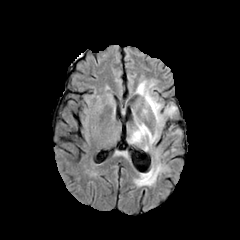
FLAIR MR.
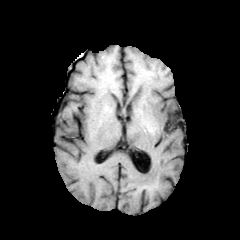
Same slice, T1-weighted MRI.
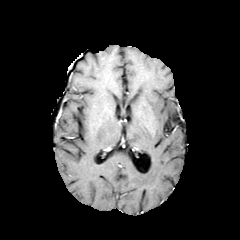
Post-contrast T1-weighted MRI.
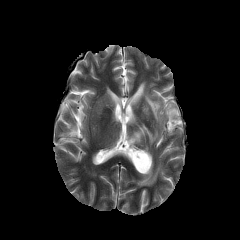
T2-weighted MRI of the same slice.
Head.
edema: (left=135, top=81, right=177, bottom=129), (left=127, top=112, right=160, bottom=151), (left=133, top=161, right=167, bottom=186)